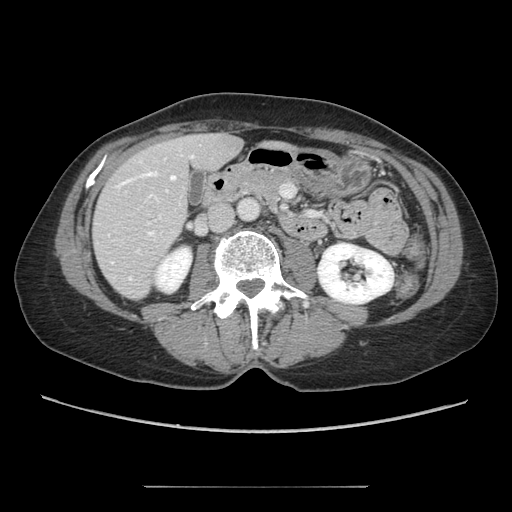 CT slice
Findings:
• pancreas: x1=222 y1=163 x2=311 y2=213